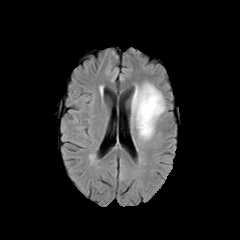
FLAIR MR.
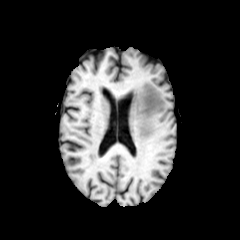
T1-weighted MR.
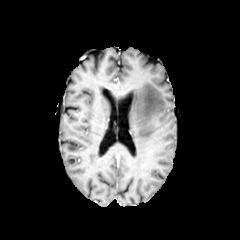
Post-contrast T1-weighted MR image of the same slice.
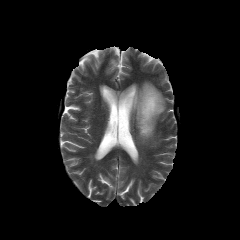
Same slice, T2-weighted MRI.
The edema is bounded by box=[132, 83, 164, 139].